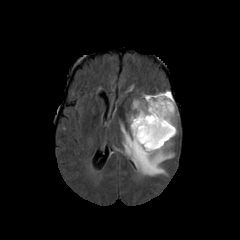
FLAIR MR image.
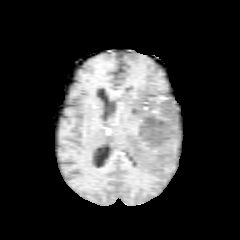
T1-weighted MRI.
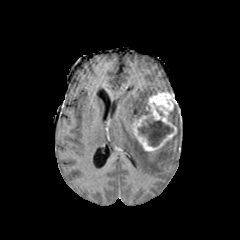
Post-contrast T1-weighted magnetic resonance of the same slice.
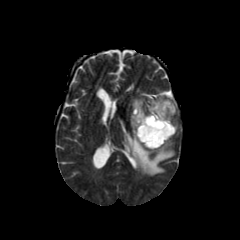
T2-weighted MR image.
240x240 px
The non-enhancing tumor core lies within x1=138 y1=116 x2=173 y2=146. The enhancing tumor lies within x1=131 y1=91 x2=177 y2=152. The edema is at x1=121 y1=99 x2=174 y2=175.